FLAIR MRI.
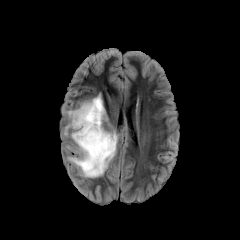
T1-weighted MR.
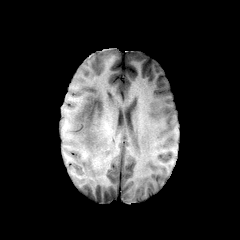
Post-contrast T1-weighted MR.
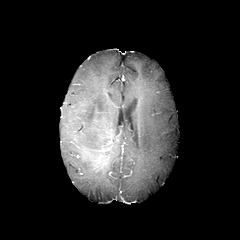
T2-weighted MR.
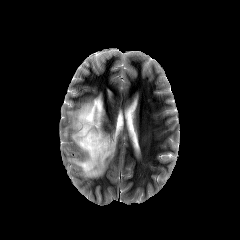
Head
The non-enhancing tumor core lies within [x1=106, y1=141, x2=112, y2=150]. The edema appears at [x1=68, y1=94, x2=118, y2=177].